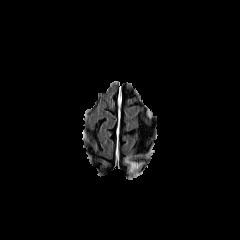
FLAIR MR image.
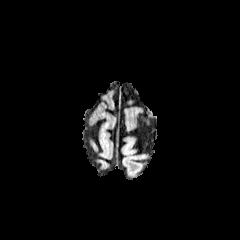
T1-weighted MR image.
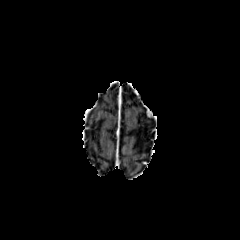
Same slice, post-contrast T1-weighted MR.
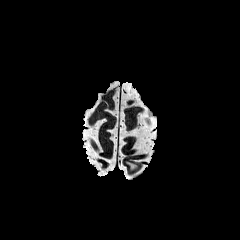
T2-weighted MR.
240x240 px | Head
edema:
  - region(125, 157, 142, 173)